Image width 399 mm, CT
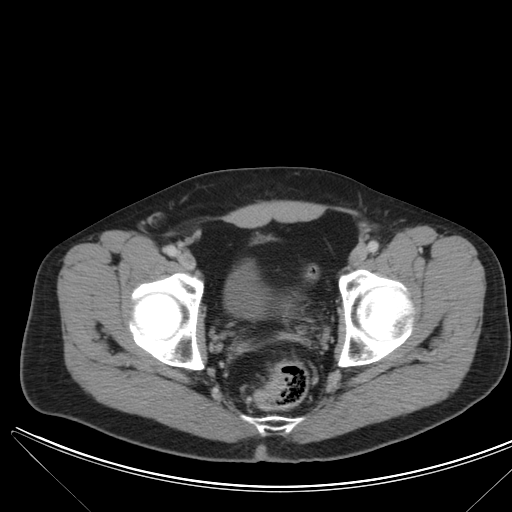

Colon tumor = (255,373,284,407).